FLAIR MR image.
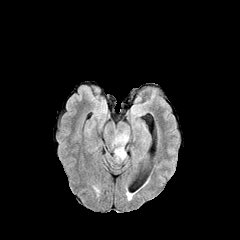
T1-weighted MR.
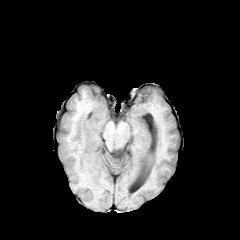
Post-contrast T1-weighted magnetic resonance.
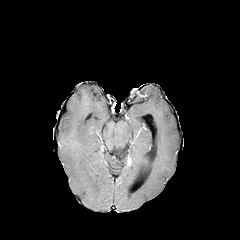
T2-weighted MR.
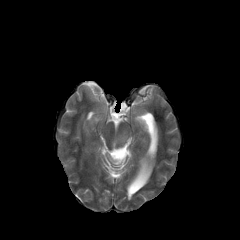
Head.
Edema = box(112, 132, 131, 163).